Field of view 313x313 mm; Abdomen; CT scan slice 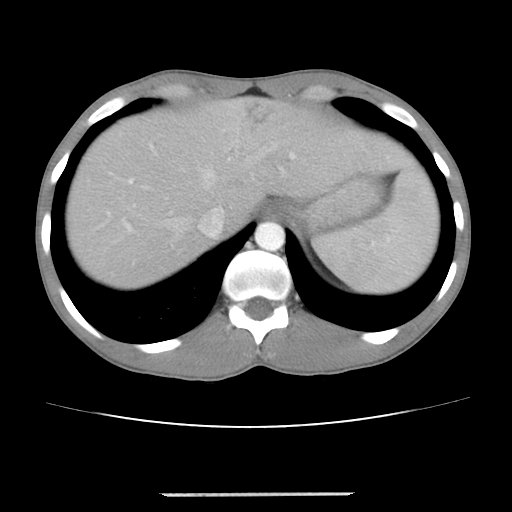 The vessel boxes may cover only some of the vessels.
* hepatic vessel: (200, 208, 223, 235), (199, 166, 215, 188), (160, 218, 191, 231), (246, 148, 269, 163)
* liver tumor: (249, 106, 266, 126)